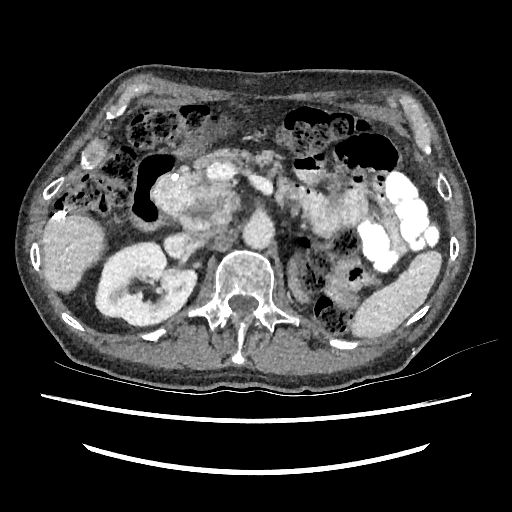 Liver. CT scan slice. liver: bbox=[43, 215, 104, 291] | kidney: bbox=[96, 243, 196, 325]